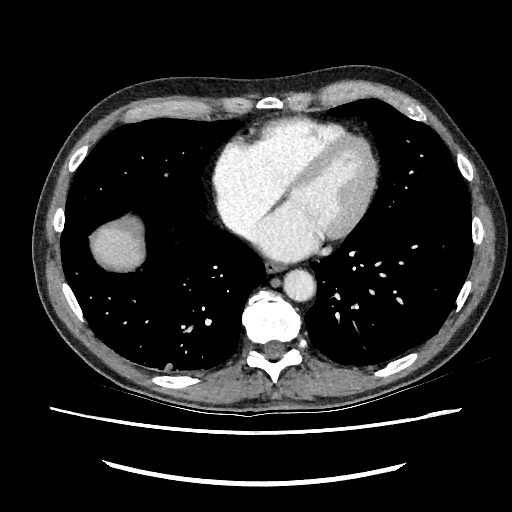

CT scan slice

The liver is at box=[92, 224, 141, 266].